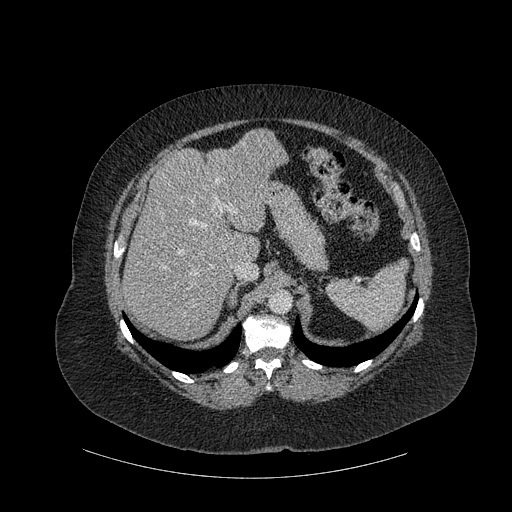

CT

{"liver": ["122:128:287:340"], "lung": ["125:317:240:373", "293:299:416:366"], "bone": ["355:360:371:371", "114:242:123:257", "411:233:419:250", "413:299:423:321", "255:359:280:378", "120:320:132:342", "173:372:193:382", "243:317:290:351", "302:360:321:369", "224:362:237:372"]}